CT
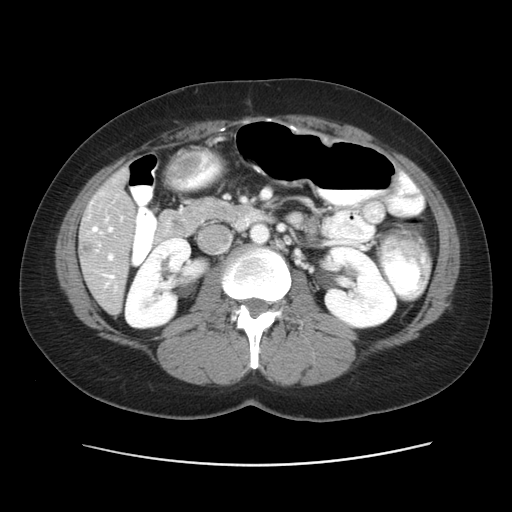
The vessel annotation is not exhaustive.
8 hepatic vessel regions are bounded by [108, 227, 112, 231], [98, 244, 99, 246], [92, 227, 101, 233], [96, 249, 97, 251], [108, 254, 112, 259], [105, 274, 113, 278], [120, 217, 122, 219], [105, 217, 107, 220]. The liver tumor is bounded by [85, 245, 93, 253].